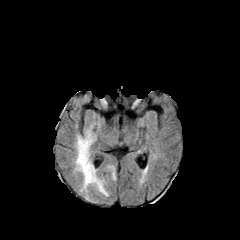
FLAIR MR image.
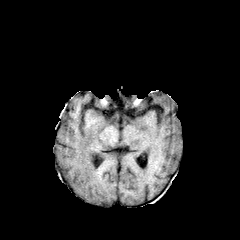
Same slice, T1-weighted magnetic resonance.
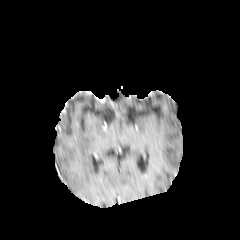
Same slice, post-contrast T1-weighted MRI.
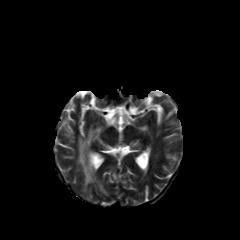
T2-weighted MR of the same slice.
240x240
Annotated regions:
• edema: 108, 166, 116, 179; 75, 125, 108, 196